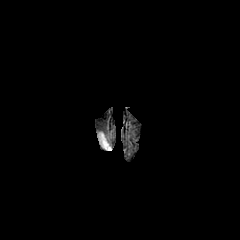
FLAIR MR.
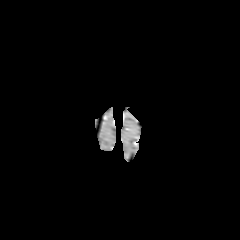
T1-weighted magnetic resonance of the same slice.
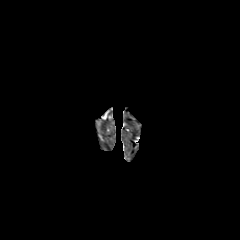
Same slice, post-contrast T1-weighted MR.
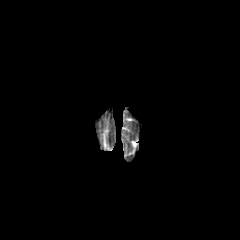
T2-weighted MR image.
Brain
Edema — [99, 134, 106, 145].